Magnetic resonance, Slice index 14, Medial temporal lobe

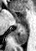 anterior hippocampus: bbox=[13, 13, 19, 21]; bbox=[21, 17, 26, 21] | posterior hippocampus: bbox=[13, 25, 27, 44]